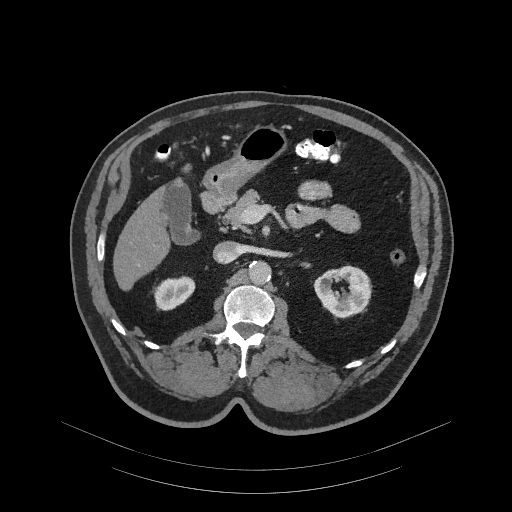

CT

pancreas:
  - x1=226 y1=190 x2=259 y2=229